Abdomen. CT. Slice 47/55.
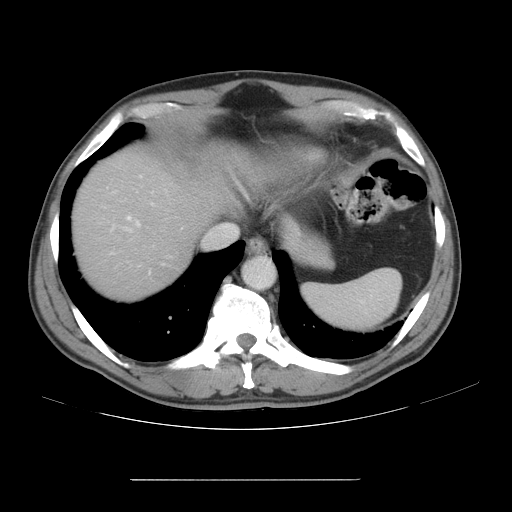

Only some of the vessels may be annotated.
Hepatic vessel — [x1=126, y1=216, x2=130, y2=219], [x1=111, y1=191, x2=116, y2=193], [x1=111, y1=253, x2=114, y2=254], [x1=136, y1=221, x2=140, y2=226], [x1=151, y1=191, x2=152, y2=192], [x1=111, y1=224, x2=115, y2=230], [x1=139, y1=175, x2=141, y2=177].